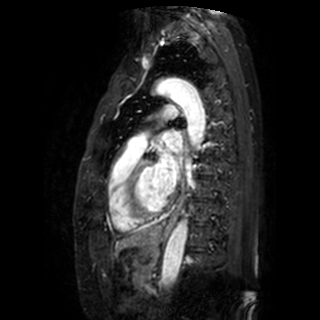

MRI | 320x320
2 left atrium regions are located at 163:132:181:151, 157:144:176:191.